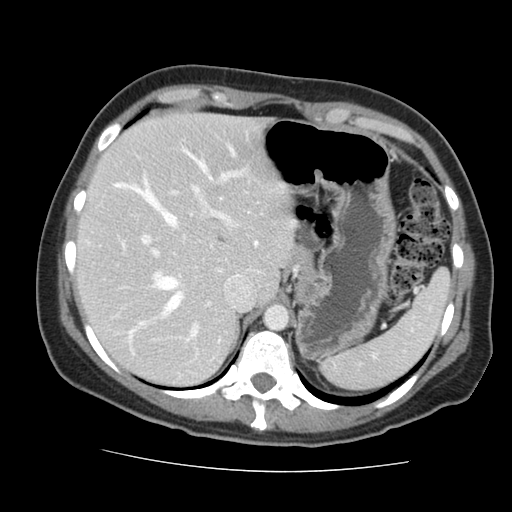
CT scan slice | 512x512 px | Liver
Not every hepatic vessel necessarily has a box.
hepatic_vessel:
  - 184:150:205:170
  - 210:211:230:223
  - 153:250:157:255
  - 192:187:198:192
  - 208:177:210:179
  - 154:273:176:289
  - 229:148:233:153
  - 163:293:181:314
  - 142:236:148:243
  - 254:242:256:245
  - 186:326:196:341
  - 138:322:143:326
  - 128:331:131:341
  - 221:173:239:180